FLAIR MR.
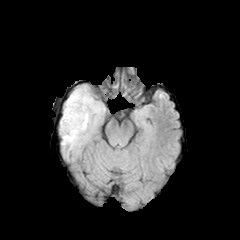
T1-weighted MR image.
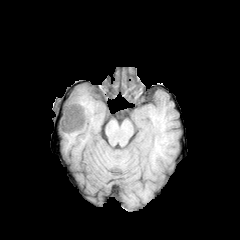
Post-contrast T1-weighted magnetic resonance.
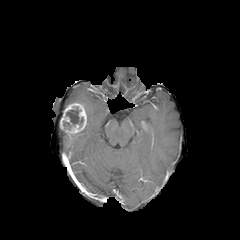
T2-weighted MR.
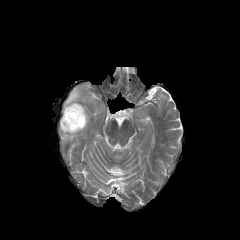
Enhancing tumor — l=60, t=103, r=86, b=137.
Non-enhancing tumor core — l=66, t=108, r=83, b=124.
Edema — l=60, t=85, r=105, b=156.